Head | Image size 240x240
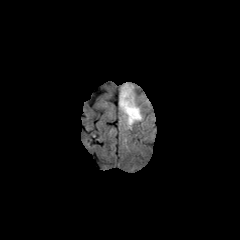
FLAIR MRI.
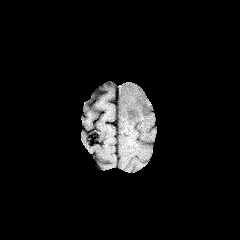
Same slice, T1-weighted MRI.
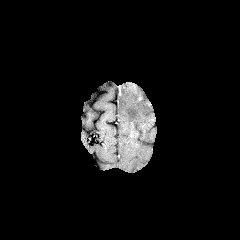
Post-contrast T1-weighted MR image of the same slice.
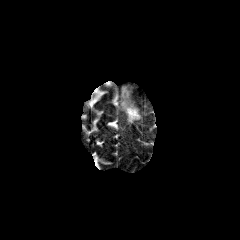
T2-weighted MR image.
edema:
  - bbox(119, 84, 144, 126)